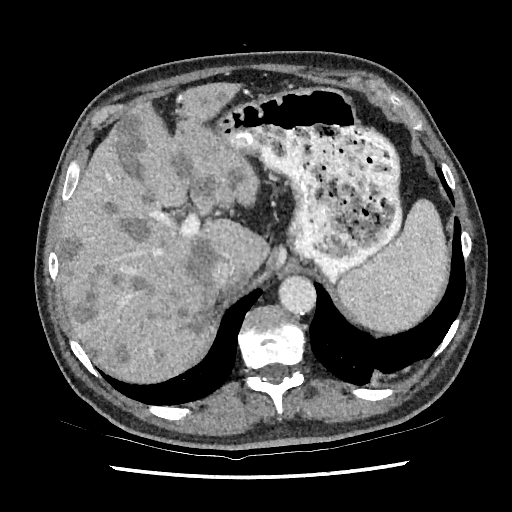 CT slice
Hepatic lesion — (86,342,130,364), (173,149,245,200), (216,90,229,102), (66,265,151,322), (151,348,164,361), (240,271,248,281), (113,114,146,180), (59,236,82,270), (102,201,116,215), (119,217,154,241), (175,235,220,335), (194,96,209,108).
Liver — (197,219,268,288), (59,84,257,382).